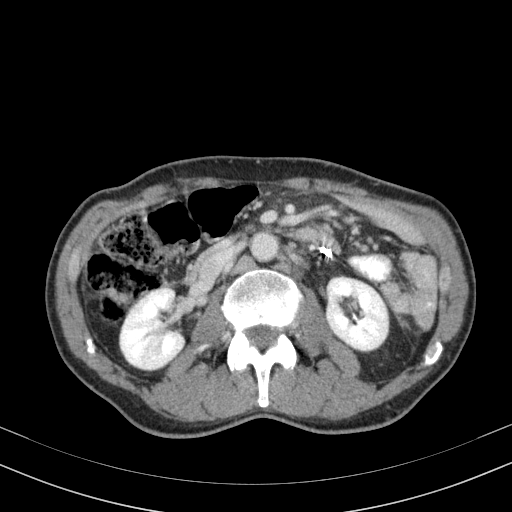
512x512 px; Abdomen; CT slice

Kidney: (x1=327, y1=278, x2=387, y2=349), (x1=120, y1=288, x2=183, y2=368).